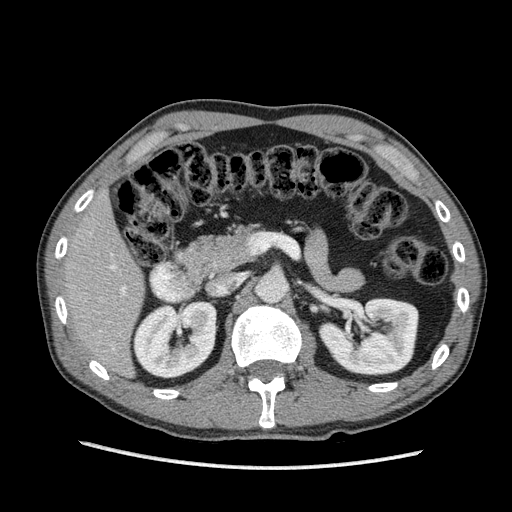

Liver; Computed tomography
The liver is at (61, 192, 145, 378). 2 kidney regions are bounded by (135, 303, 215, 376), (320, 299, 417, 373).